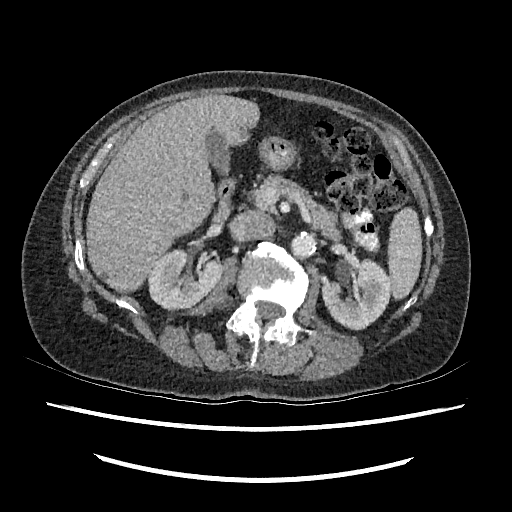 CT scan slice, Image size 512x512
Kidney: bounding box bbox(322, 257, 390, 329); bbox(149, 250, 221, 308).
Liver: bounding box bbox(87, 95, 258, 292).